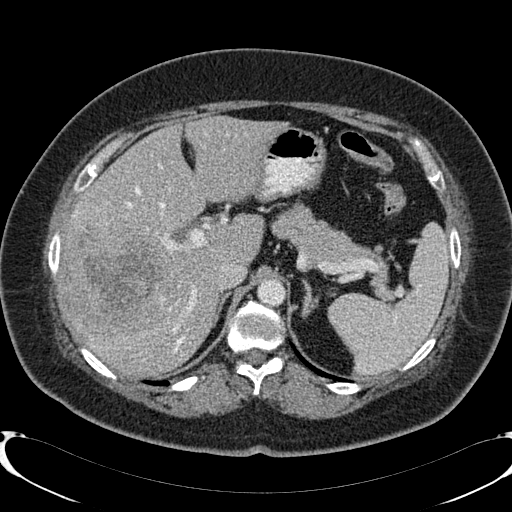 Abdomen | CT slice
{"hepatic_lesion": ["[64, 219, 174, 332]"], "liver": ["[61, 117, 288, 375]"]}